Slice 346/689 | Computed tomography | 512x512 px | Field of view 360x360 mm 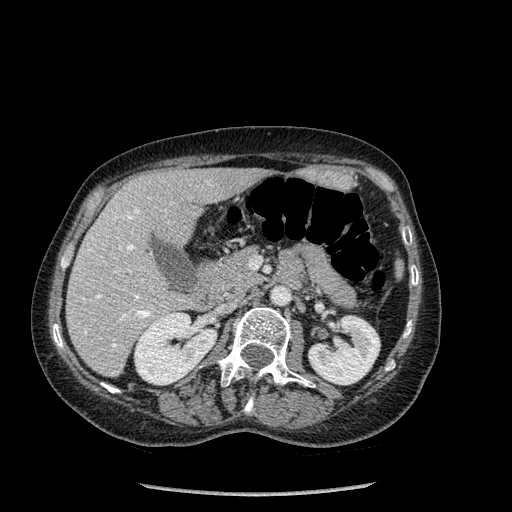
<segmentation>
  <kidney>[309, 316, 379, 384], [196, 316, 207, 327], [135, 313, 216, 384]</kidney>
  <bone>[410, 265, 418, 285], [53, 324, 63, 348], [244, 397, 253, 413], [101, 382, 119, 392], [403, 321, 412, 337], [61, 258, 68, 268], [402, 228, 412, 244], [217, 307, 315, 387]</bone>
  <liver>[66, 168, 267, 377]</liver>
</segmentation>